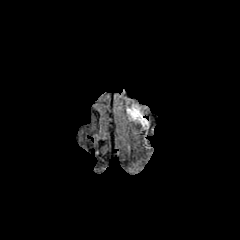
FLAIR MR image.
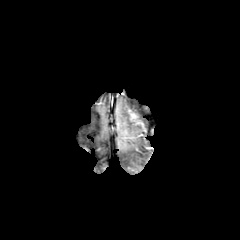
T1-weighted MRI.
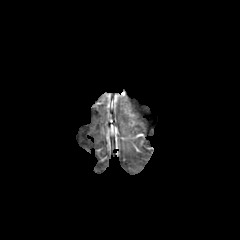
Post-contrast T1-weighted MRI.
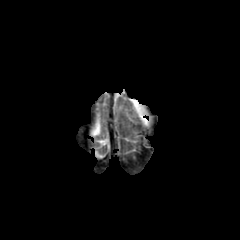
T2-weighted MR image of the same slice.
Edema: bounding box [126, 103, 147, 124].